Hippocampus; 34x48; MR image; Slice index 14 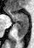 <segmentation>
  <posterior_hippocampus>box=[16, 22, 28, 38]</posterior_hippocampus>
  <anterior_hippocampus>box=[8, 10, 28, 21]</anterior_hippocampus>
</segmentation>